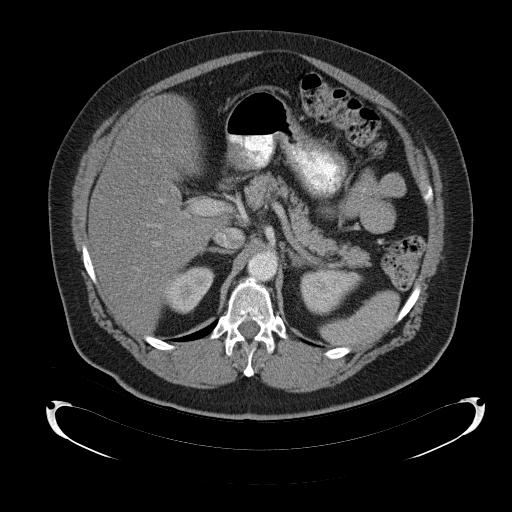 CT
spleen: box=[323, 292, 398, 345]